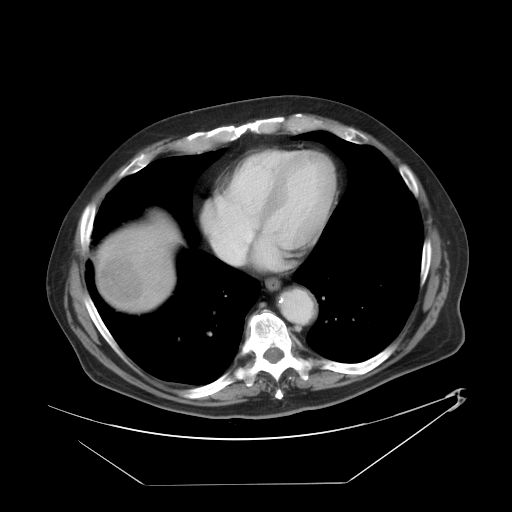 Computed tomography, Liver
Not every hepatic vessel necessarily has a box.
Liver tumor: bounding box 100 254 145 303.